FLAIR MRI.
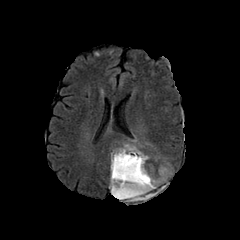
T1-weighted magnetic resonance.
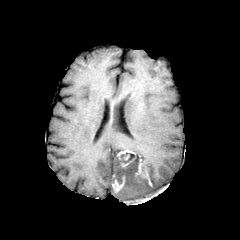
Post-contrast T1-weighted MRI.
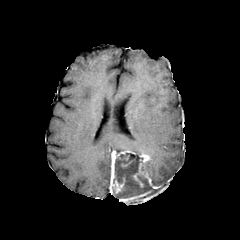
T2-weighted MR.
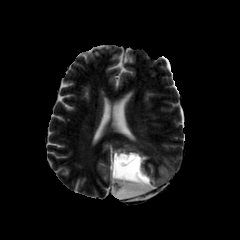
Brain
Edema — l=142, t=162, r=157, b=185; l=116, t=144, r=142, b=153.
Non-enhancing tumor core — l=111, t=150, r=155, b=200.
Enhancing tumor — l=121, t=192, r=147, b=201; l=110, t=152, r=123, b=193.